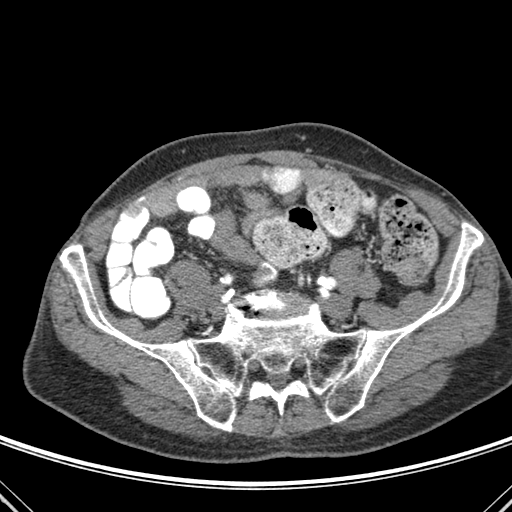

CT
{"bone": ["(left=60, top=222, right=483, bottom=431)"]}